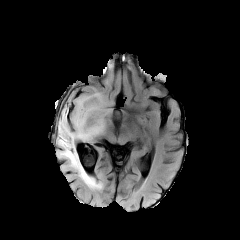
FLAIR magnetic resonance.
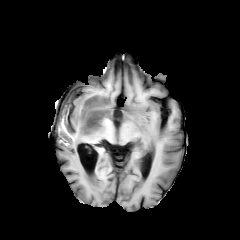
T1-weighted magnetic resonance of the same slice.
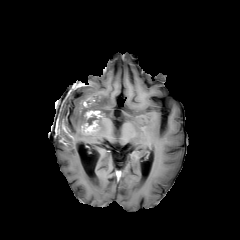
Same slice, post-contrast T1-weighted MR image.
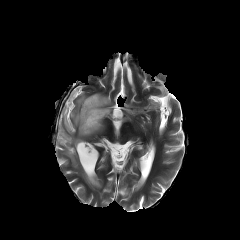
Same slice, T2-weighted magnetic resonance.
Head | 240x240 px
* edema: region(56, 97, 101, 189); region(87, 93, 99, 107)
* enhancing tumor: region(84, 110, 101, 118); region(82, 120, 98, 133); region(83, 98, 93, 107)
* non-enhancing tumor core: region(82, 98, 98, 114); region(84, 116, 99, 125); region(56, 118, 69, 133)